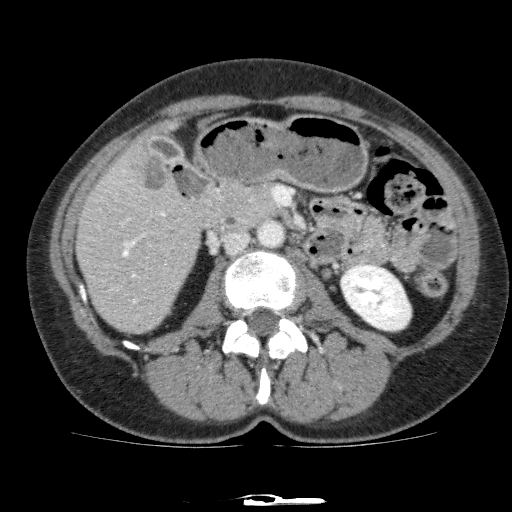
CT scan slice

2 liver regions are bounded by [76,138,201,334], [163,120,181,134]. The focal liver lesion lies within [129,154,169,190]. The kidney is located at [341,265,410,329].